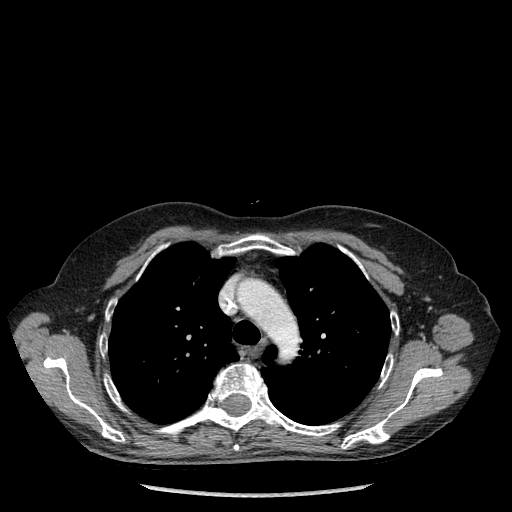
CT
Bone = x1=43, y1=356, x2=124, y2=441; x1=390, y1=311, x2=399, y2=334; x1=156, y1=363, x2=340, y2=436; x1=341, y1=368, x2=442, y2=448; x1=216, y1=234, x2=294, y2=255; x1=338, y1=245, x2=367, y2=277; x1=136, y1=257, x2=150, y2=279; x1=104, y1=374, x2=126, y2=410; x1=379, y1=354, x2=393, y2=387; x1=105, y1=299, x2=116, y2=320; x1=99, y1=334, x2=107, y2=356.
Lung = x1=263, y1=243, x2=390, y2=425; x1=108, y1=242, x2=259, y2=423.